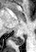
MR image, 36x52 px

Posterior hippocampus: bounding box left=14, top=35, right=25, bottom=45.